Head
FLAIR magnetic resonance.
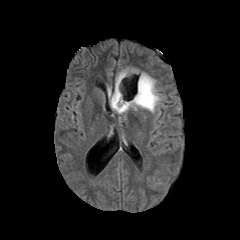
T1-weighted MR.
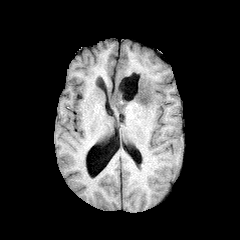
Post-contrast T1-weighted MRI.
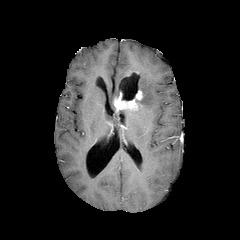
T2-weighted MR.
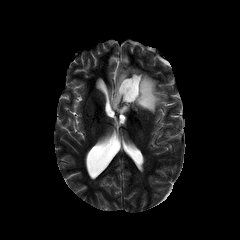
The enhancing tumor is located at x1=113, y1=90, x2=143, y2=111. The edema appears at x1=108, y1=68, x2=162, y2=113. 2 non-enhancing tumor core regions are located at x1=122, y1=82, x2=151, y2=105; x1=111, y1=88, x2=119, y2=110.